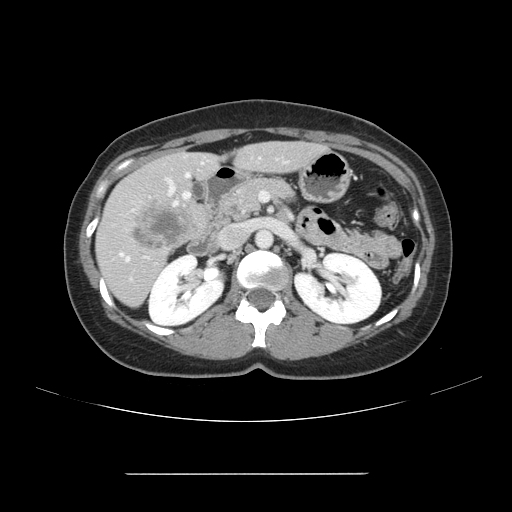

CT scan slice | Liver | 512x512

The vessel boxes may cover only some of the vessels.
Hepatic vessel = [173, 201, 177, 205], [125, 257, 129, 260], [201, 162, 203, 163], [120, 253, 123, 255], [166, 178, 174, 193], [183, 192, 189, 198], [186, 173, 189, 176].
Liver tumor = [135, 202, 187, 247].